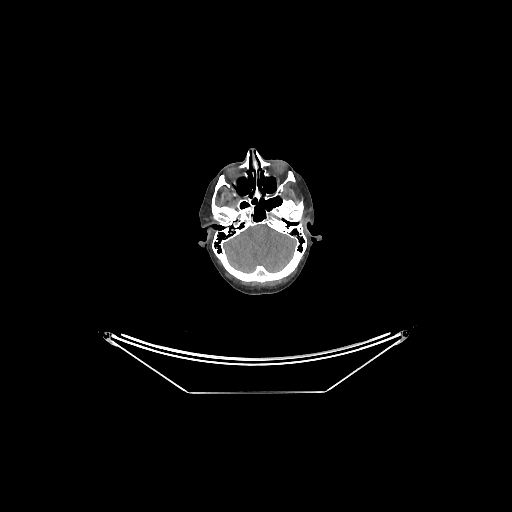
Computed tomography | Image size 512x512
{
  "brain": [
    {"x1": 223, "y1": 223, "x2": 296, "y2": 273}
  ]
}